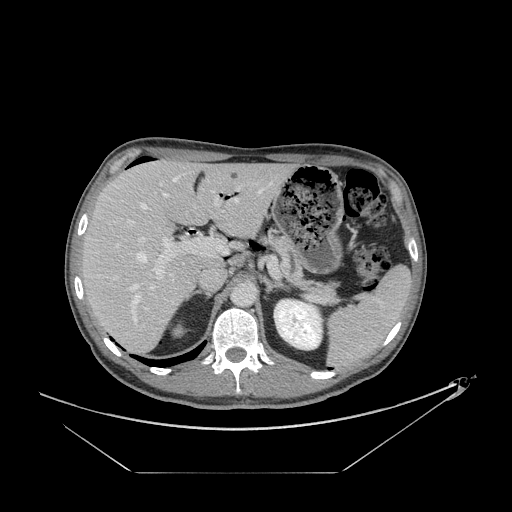

CT image
The pancreas is bounded by bbox(268, 236, 303, 281).